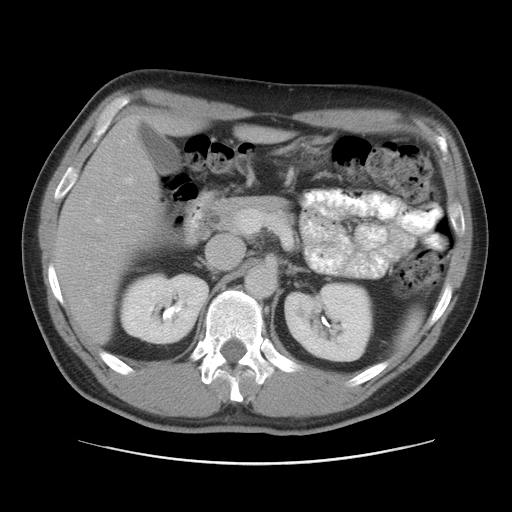

CT slice | Liver
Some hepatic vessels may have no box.
Hepatic vessel at bbox(127, 179, 131, 182); bbox(122, 140, 124, 142); bbox(96, 218, 100, 221).